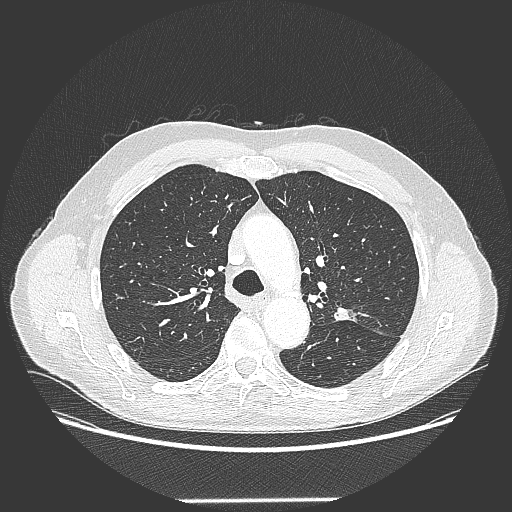
CT image, Image size 512x512, Chest

The lung tumor appears at (334,307,357,321).